Slice 273/401. Field of view 340 mm wide, 1.50 mm slice spacing. Abdomen. CT scan slice.

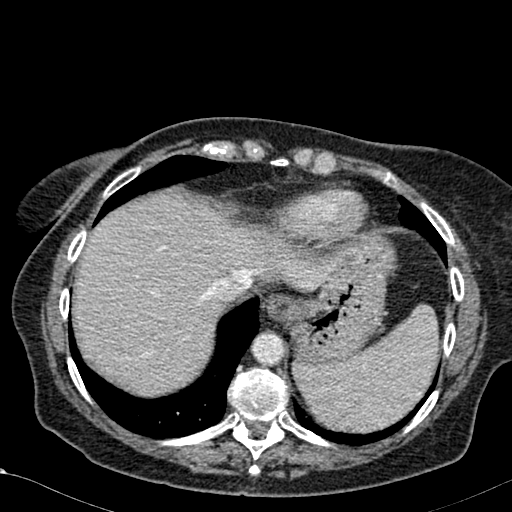

Liver: (x1=77, y1=197, x2=324, y2=395).